512x512 px, Image width 700 mm, CT scan slice, Abdomen, Slice 408 of 687

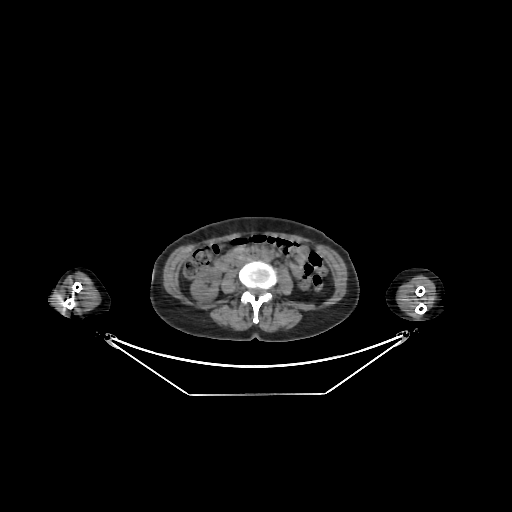

Kidney at 190,267,223,301.